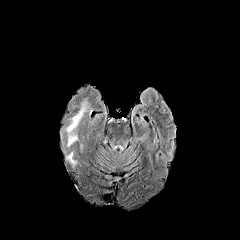
FLAIR MR image.
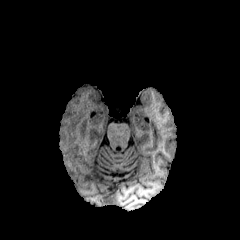
T1-weighted MRI.
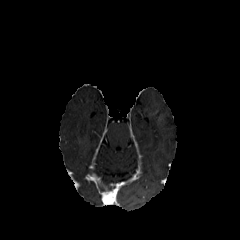
Post-contrast T1-weighted magnetic resonance of the same slice.
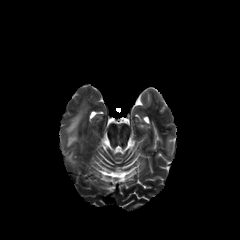
Same slice, T2-weighted MR.
Image size 240x240 | Brain
<segmentation>
  <edema>66,152,76,164; 63,99,92,148</edema>
</segmentation>